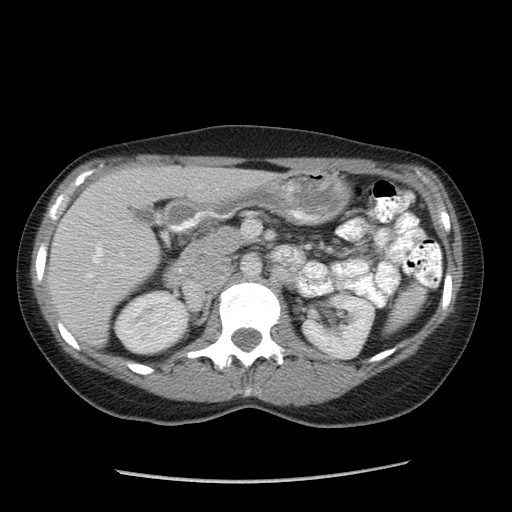 Image size 512x512; CT
The spleen is located at box=[389, 287, 422, 327].